Slice 483/751, Image width 439 mm, Computed tomography
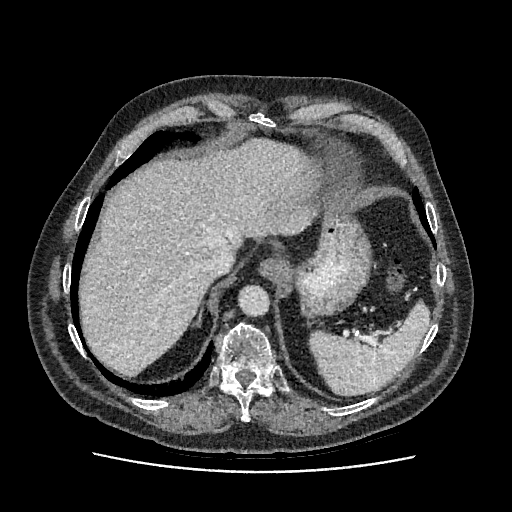 liver:
  - {"x1": 80, "y1": 140, "x2": 320, "y2": 375}